240x240 px | Brain | Slice index 77
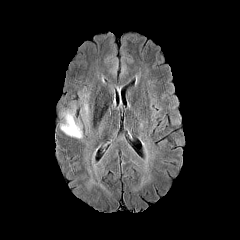
FLAIR MRI.
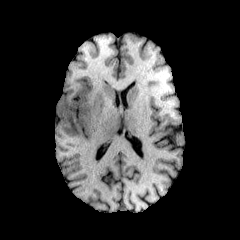
Same slice, T1-weighted MRI.
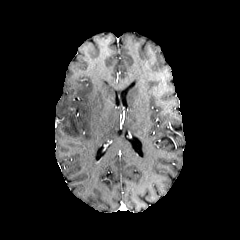
Post-contrast T1-weighted MR of the same slice.
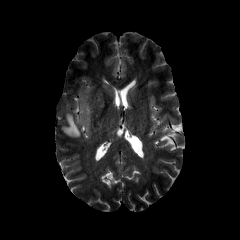
T2-weighted MR.
Findings:
* edema: (x1=80, y1=100, x2=88, y2=125), (x1=60, y1=109, x2=82, y2=138)